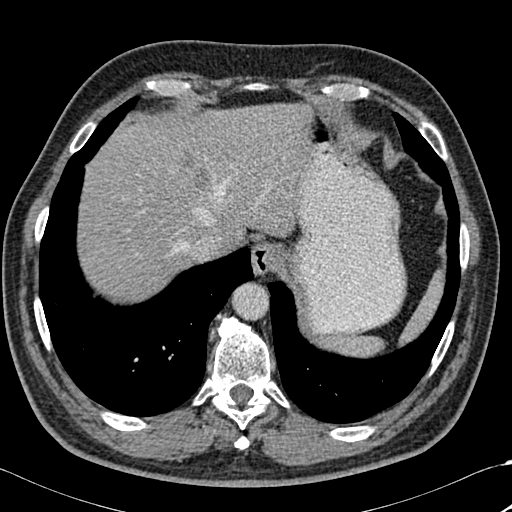

Liver | CT image | Image size 512x512
12 bone regions appear at (194, 318, 288, 429), (34, 299, 49, 348), (460, 225, 469, 267), (420, 122, 446, 158), (431, 322, 453, 372), (102, 412, 145, 430), (35, 208, 48, 240), (345, 86, 368, 97), (147, 81, 182, 93), (331, 426, 373, 441), (235, 437, 248, 448), (70, 122, 94, 152). 2 lung regions are bounded by (267, 112, 460, 423), (39, 97, 253, 416). The liver is located at (78, 104, 309, 299). 2 hepatic lesion regions are located at (194, 171, 211, 190), (178, 149, 195, 168).